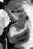 Medial temporal lobe; Magnetic resonance
<segmentation>
  <posterior_hippocampus>x1=12 y1=22 x2=25 y2=30</posterior_hippocampus>
  <anterior_hippocampus>x1=6 y1=10 x2=25 y2=21</anterior_hippocampus>
</segmentation>